FLAIR MR image.
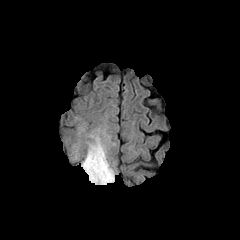
T1-weighted MRI.
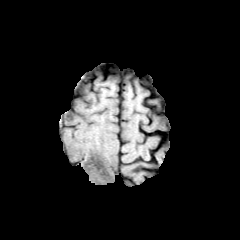
Post-contrast T1-weighted MR.
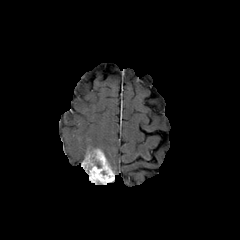
T2-weighted magnetic resonance.
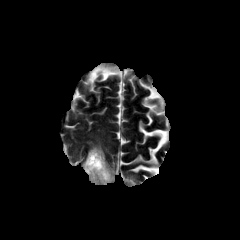
Brain; 240x240
The enhancing tumor lies within l=82, t=148, r=114, b=184. The edema is bounded by l=71, t=125, r=117, b=173.